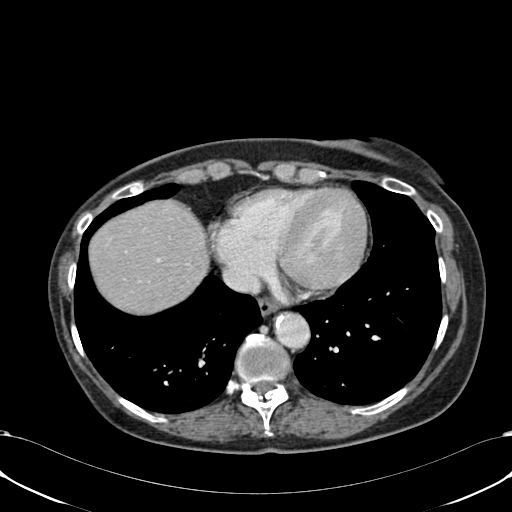 512x512 px, CT

Annotated regions:
• liver: box(90, 202, 206, 311)